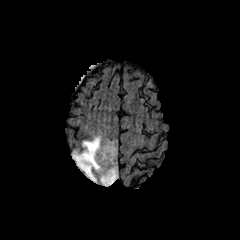
FLAIR MR.
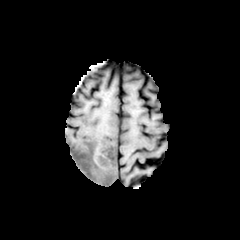
T1-weighted MR image.
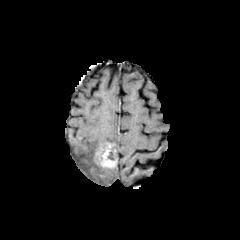
Post-contrast T1-weighted MR of the same slice.
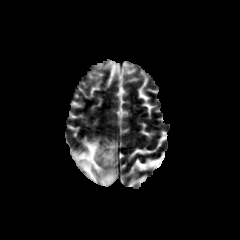
T2-weighted magnetic resonance.
The edema is located at 72, 136, 118, 186. The enhancing tumor is bounded by 95, 142, 116, 177.